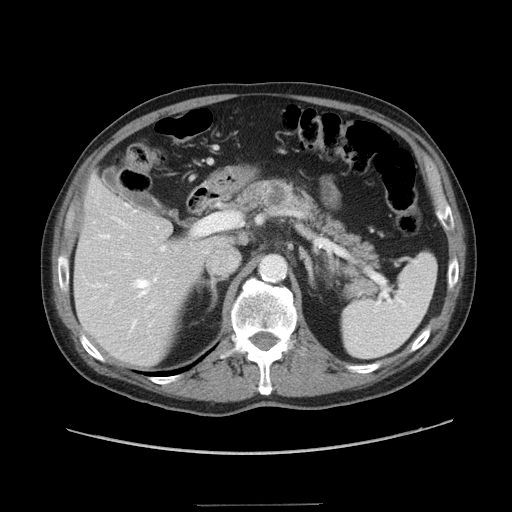
512x512, CT slice
Annotated regions:
• pancreas: bbox(235, 180, 377, 297)
• pancreatic tumor: bbox(268, 185, 286, 206)